Slice index 446; Liver; Image size 512x512; Field of view 400 mm wide, 0.80 mm slice spacing; CT slice

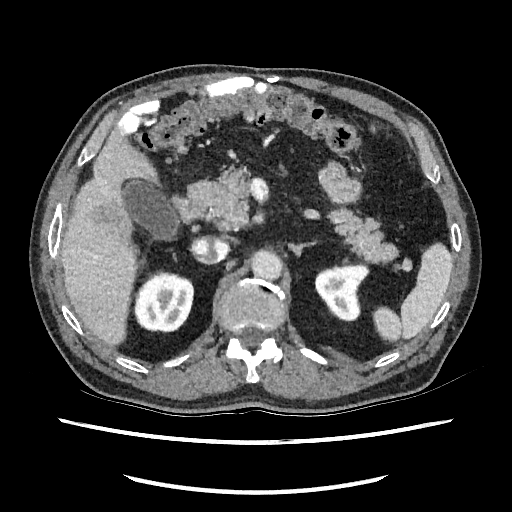

liver: region(63, 130, 153, 345) | hepatic lesion: region(126, 238, 135, 257); region(94, 205, 129, 234) | kidney: region(135, 272, 193, 331); region(316, 264, 368, 320)